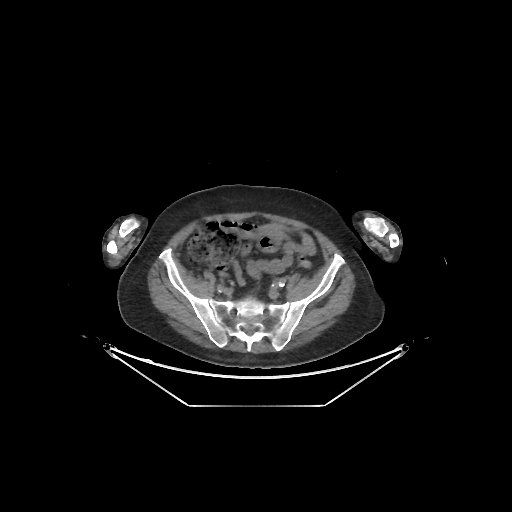
CT scan slice
4 bone regions appear at box=[364, 218, 398, 247]; box=[119, 219, 138, 237]; box=[107, 240, 117, 253]; box=[159, 248, 344, 351].